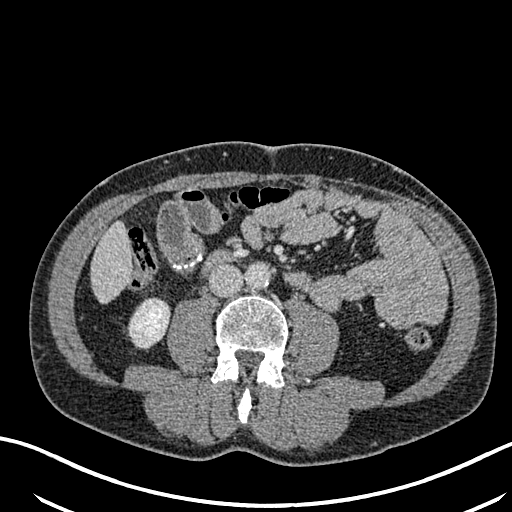 CT image
Liver — {"x1": 92, "y1": 221, "x2": 130, "y2": 302}.
Kidney — {"x1": 129, "y1": 299, "x2": 169, "y2": 347}.